Field of view 240x240 mm | Brain
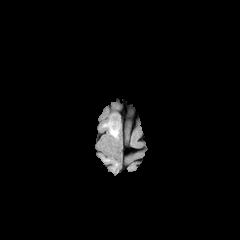
FLAIR MR image.
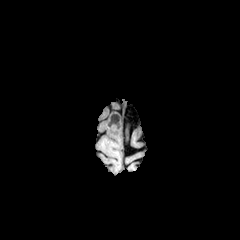
T1-weighted MRI of the same slice.
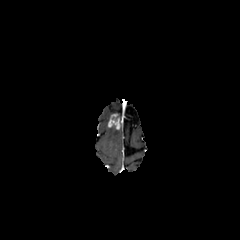
Post-contrast T1-weighted MR image.
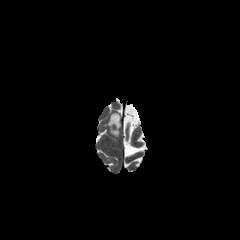
Same slice, T2-weighted magnetic resonance.
The edema is at 108,127,119,139. The enhancing tumor is bounded by 108,113,121,129.